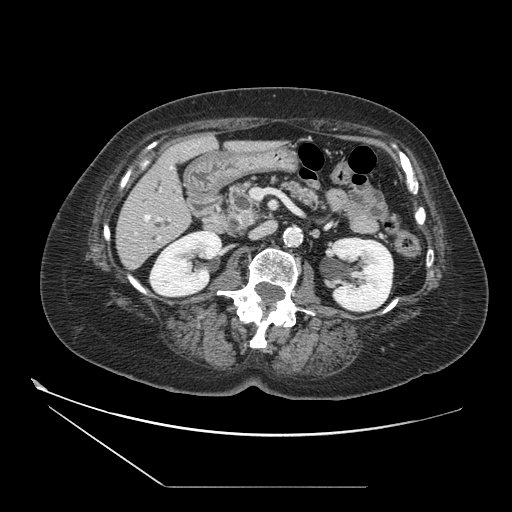
Computed tomography, Abdomen
pancreatic tumor: box(239, 212, 254, 225) | pancreas: box(285, 182, 322, 206); box(230, 185, 257, 222)